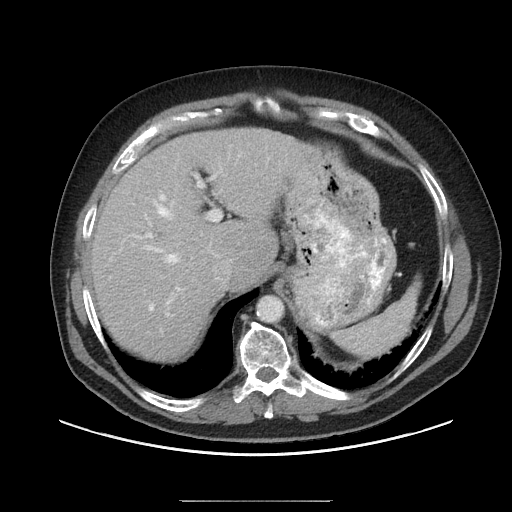 CT
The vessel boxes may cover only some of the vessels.
• hepatic vessel: <box>154,202,172,218</box>, <box>167,300,170,303</box>, <box>213,174,216,177</box>, <box>149,223,150,224</box>, <box>167,314,169,315</box>, <box>159,194,165,200</box>, <box>149,304,153,309</box>, <box>176,287,178,290</box>, <box>146,246,161,251</box>, <box>166,254,179,262</box>, <box>209,211,220,220</box>, <box>214,259,231,274</box>, <box>135,233,151,238</box>, <box>198,182,201,186</box>